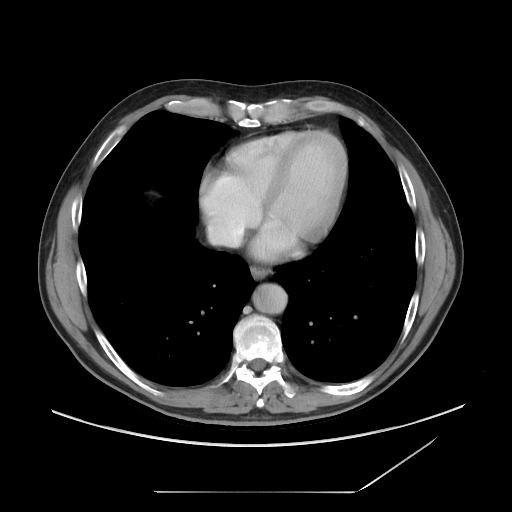 CT image

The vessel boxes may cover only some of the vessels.
<segmentation>
  <hepatic_vessel>(208, 212, 227, 236)</hepatic_vessel>
</segmentation>